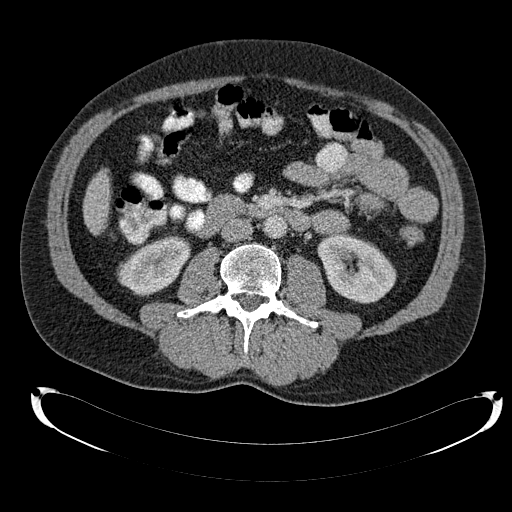

CT scan slice; Liver
liver: l=84, t=172, r=108, b=232 | kidney: l=318, t=234, r=395, b=302; l=120, t=238, r=188, b=294